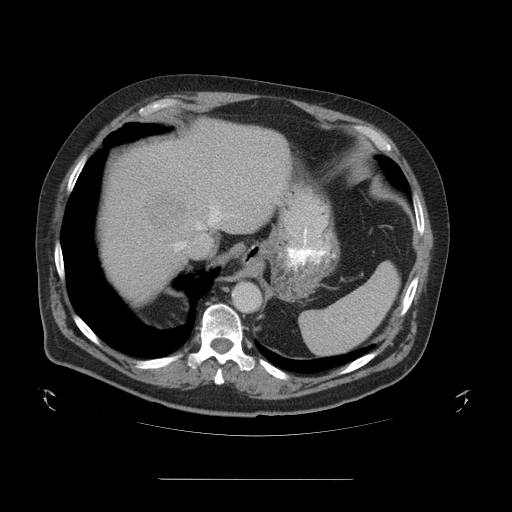
CT image; Abdomen
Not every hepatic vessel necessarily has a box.
Liver tumor: bounding box <box>147,192,184,225</box>.
Hepatic vessel: bounding box <box>194,193,226,230</box>, <box>170,234,209,260</box>, <box>228,214,232,216</box>.